MRI slice; Medial temporal lobe; Field of view 35x53 mm
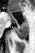 2 anterior hippocampus regions are bounded by (8,12,17,23), (21,20,27,23). The posterior hippocampus is at (14,24,27,39).